Slice index 18; Liver; CT scan slice
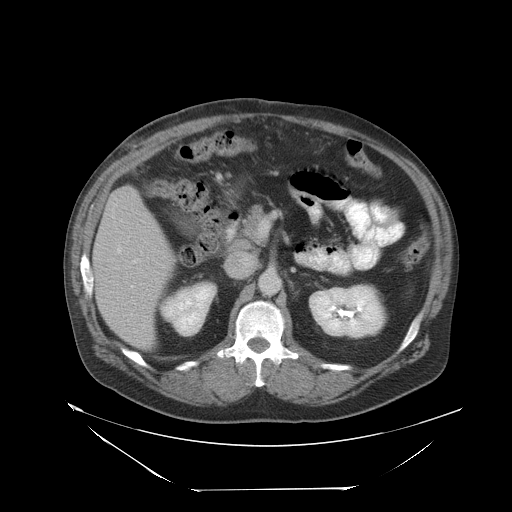
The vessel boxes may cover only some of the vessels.
hepatic_vessel:
  - [117, 247, 120, 253]